Slice index 44. 512x512. CT slice. Abdomen. Image width 460 mm.
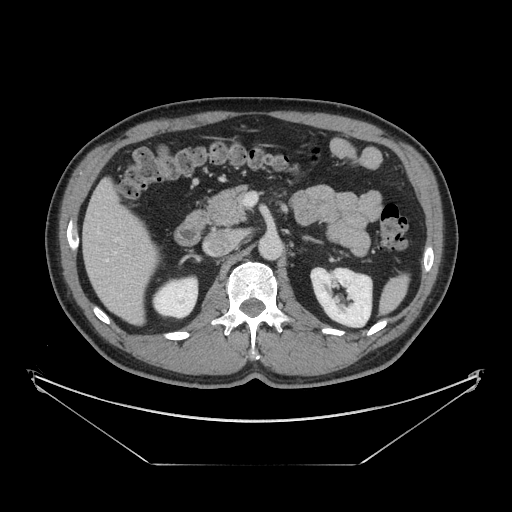
The pancreas is bounded by (left=206, top=185, right=247, bottom=226).